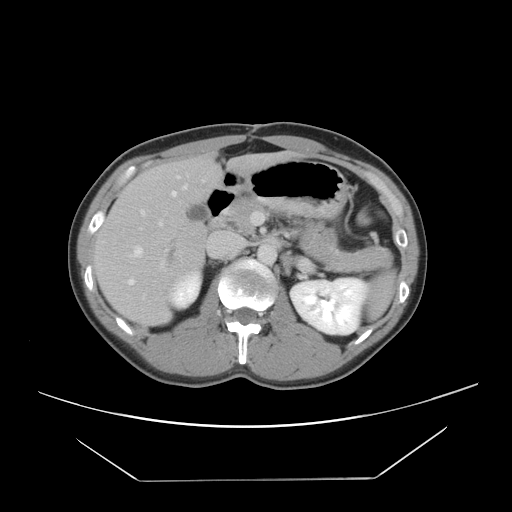 Image size 512x512 | CT slice

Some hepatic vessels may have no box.
liver_tumor:
  - (left=168, top=248, right=174, bottom=264)
hepatic_vessel:
  - (left=158, top=220, right=161, bottom=225)
  - (left=140, top=209, right=144, bottom=215)
  - (left=128, top=246, right=142, bottom=256)
  - (left=171, top=192, right=176, bottom=195)
  - (left=159, top=262, right=165, bottom=269)
  - (left=128, top=278, right=134, bottom=284)
  - (left=202, top=180, right=204, bottom=181)
  - (left=177, top=176, right=179, bottom=178)
  - (left=183, top=185, right=187, bottom=189)
  - (left=142, top=294, right=144, bottom=298)
  - (left=139, top=228, right=141, bottom=229)